Head. 240x240 px.
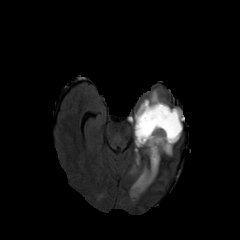
FLAIR MR image.
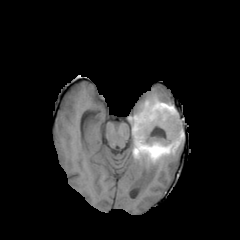
T1-weighted MR.
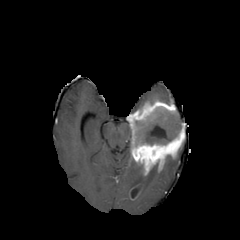
Post-contrast T1-weighted MRI of the same slice.
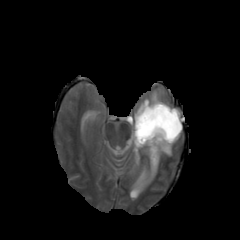
T2-weighted magnetic resonance.
2 edema regions appear at left=131, top=164, right=157, bottom=191; left=134, top=90, right=163, bottom=111. The enhancing tumor is at left=128, top=100, right=183, bottom=175. 2 non-enhancing tumor core regions appear at left=136, top=112, right=181, bottom=145; left=136, top=162, right=144, bottom=179.